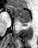
Hippocampus, MRI

Posterior hippocampus: 18:20:29:25.
Anterior hippocampus: 8:5:30:19.